Slice 51 of 166. CT image. 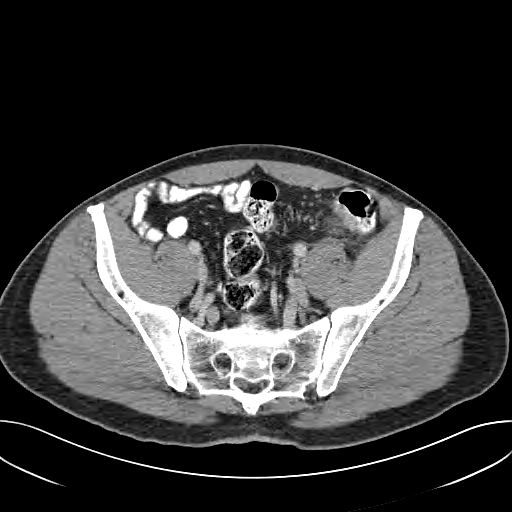
{"colon_tumor": ["bbox(333, 203, 355, 225)"]}